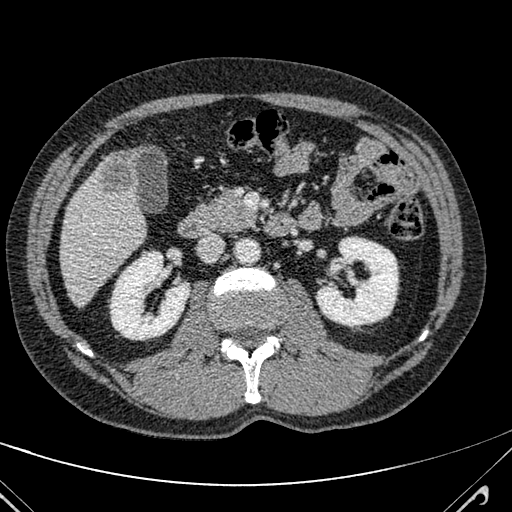 CT scan slice; 512x512 px; Liver

Findings:
• hepatic lesion: (101, 150, 137, 192)
• liver: (61, 155, 144, 306)